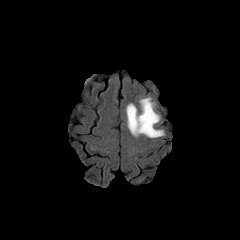
FLAIR MRI.
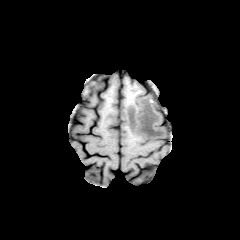
Same slice, T1-weighted MR image.
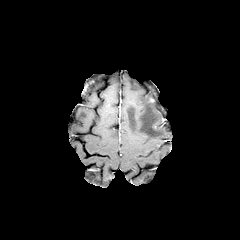
Post-contrast T1-weighted MRI.
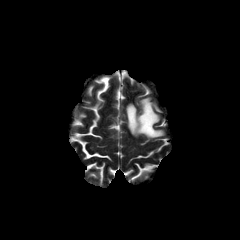
T2-weighted MRI.
edema: l=126, t=97, r=164, b=138